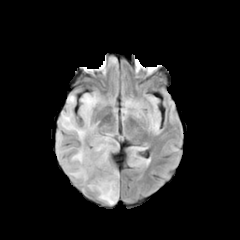
FLAIR MR.
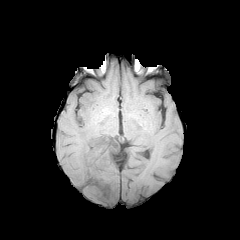
T1-weighted MRI.
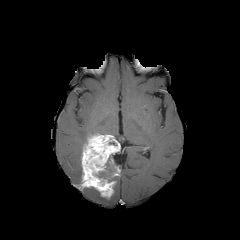
Post-contrast T1-weighted MR.
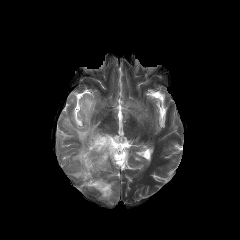
T2-weighted magnetic resonance.
3 edema regions are bounded by l=58, t=92, r=100, b=178; l=57, t=130, r=63, b=155; l=82, t=175, r=119, b=204. The enhancing tumor lies within l=81, t=134, r=119, b=197. 2 non-enhancing tumor core regions appear at l=82, t=130, r=104, b=149; l=93, t=162, r=119, b=181.